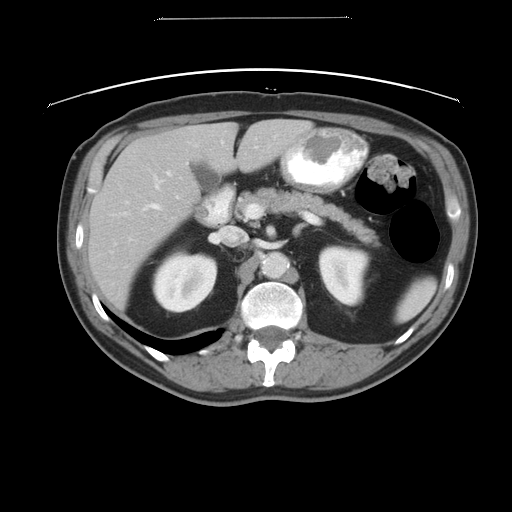

CT scan slice; 512x512
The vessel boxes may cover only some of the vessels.
Hepatic vessel — x1=177, y1=196, x2=178, y2=197; x1=144, y1=203, x2=160, y2=209; x1=113, y1=212, x2=127, y2=215; x1=154, y1=174, x2=162, y2=187; x1=246, y1=203, x2=262, y2=219; x1=126, y1=201, x2=128, y2=203; x1=167, y1=171, x2=171, y2=175; x1=129, y1=237, x2=131, y2=239; x1=111, y1=251, x2=112, y2=252; x1=210, y1=227, x2=238, y2=242.